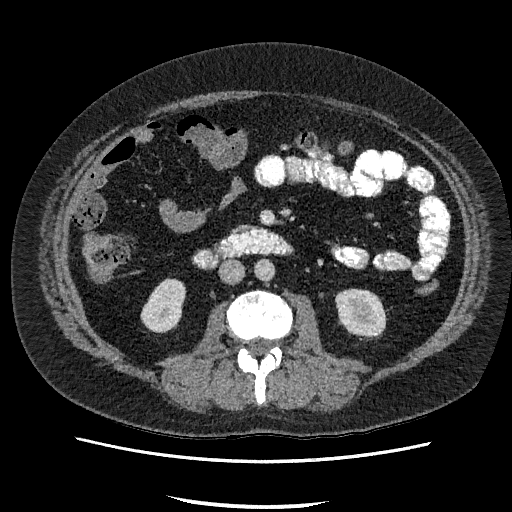 Abdomen, CT scan slice
kidney: 142, 280, 184, 330; 336, 290, 384, 334